240x240 | Head
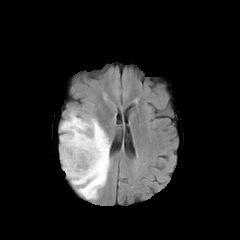
FLAIR MR image.
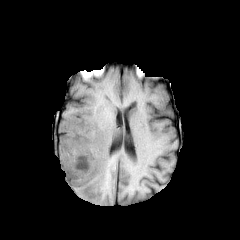
T1-weighted MR.
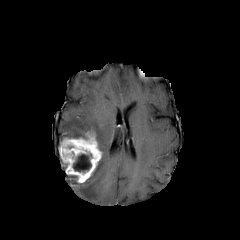
Same slice, post-contrast T1-weighted MR image.
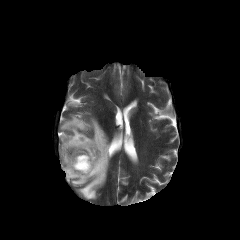
T2-weighted MR image of the same slice.
edema: 60 111 110 199 | enhancing tumor: 59 134 103 186 | non-enhancing tumor core: 73 154 91 171